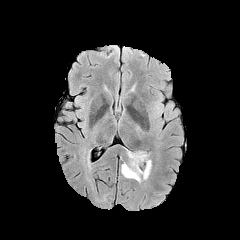
FLAIR MRI.
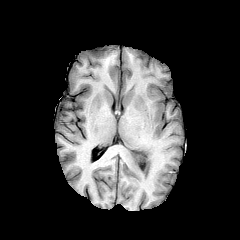
T1-weighted MRI.
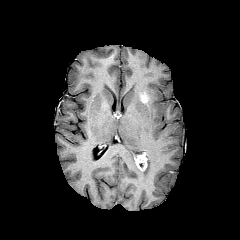
Post-contrast T1-weighted MR image.
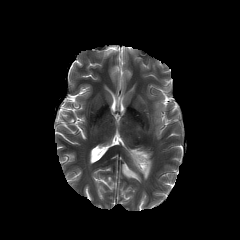
T2-weighted magnetic resonance.
2 enhancing tumor regions are bounded by [141, 93, 148, 102], [134, 152, 147, 165]. The edema is located at [121, 147, 151, 183].